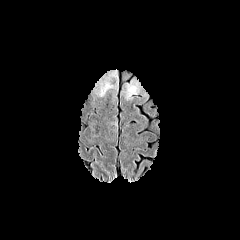
FLAIR MR image.
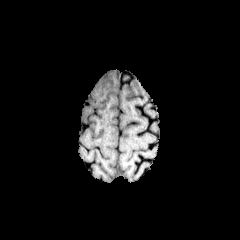
T1-weighted MR.
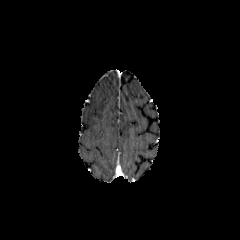
Same slice, post-contrast T1-weighted magnetic resonance.
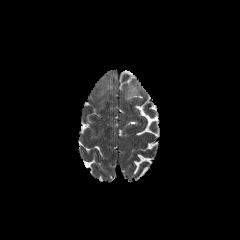
T2-weighted MR image.
The edema lies within (x1=100, y1=80, x2=112, y2=95).